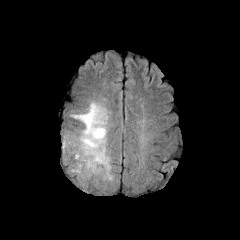
FLAIR magnetic resonance.
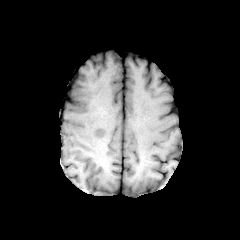
Same slice, T1-weighted magnetic resonance.
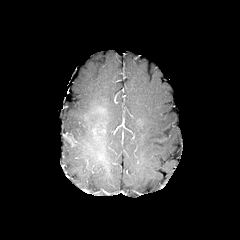
Post-contrast T1-weighted MR image of the same slice.
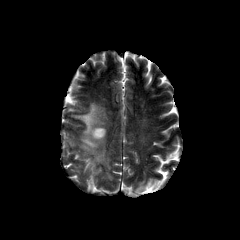
T2-weighted MRI.
Image size 240x240, Head
The non-enhancing tumor core is bounded by (94, 128, 104, 135). The edema is bounded by (63, 100, 112, 181).